Head. Slice 72/155.
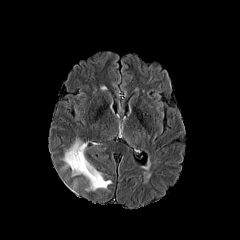
FLAIR MRI.
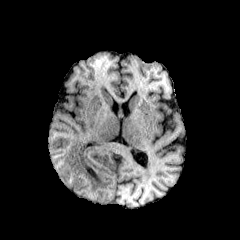
T1-weighted magnetic resonance.
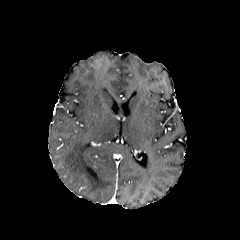
Same slice, post-contrast T1-weighted MRI.
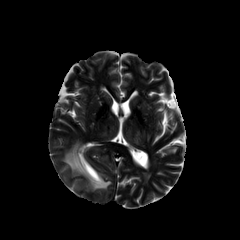
T2-weighted MRI of the same slice.
<segmentation>
  <edema><box>63,140,111,190</box></edema>
</segmentation>